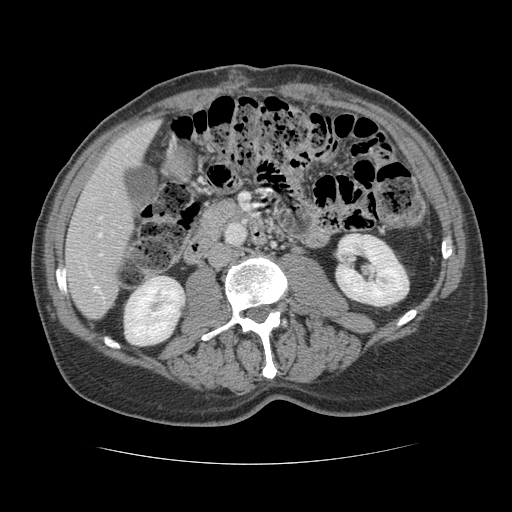

Abdomen, Image size 512x512, Computed tomography
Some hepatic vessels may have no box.
hepatic_vessel:
  - l=99, t=217, r=101, b=219
  - l=98, t=233, r=101, b=236
  - l=99, t=253, r=101, b=255
  - l=94, t=286, r=100, b=292